Brain | Image size 240x240
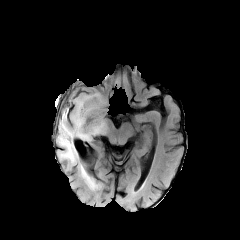
FLAIR magnetic resonance.
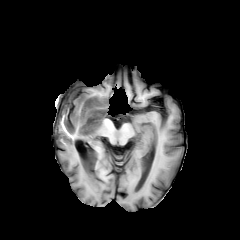
Same slice, T1-weighted MR.
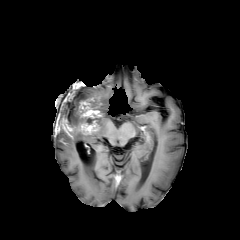
Same slice, post-contrast T1-weighted magnetic resonance.
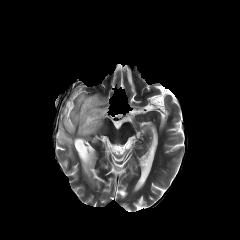
T2-weighted magnetic resonance.
- edema: {"x1": 56, "y1": 93, "x2": 104, "y2": 188}
- non-enhancing tumor core: {"x1": 82, "y1": 117, "x2": 99, "y2": 124}, {"x1": 90, "y1": 98, "x2": 97, "y2": 109}, {"x1": 55, "y1": 116, "x2": 63, "y2": 135}
- enhancing tumor: {"x1": 78, "y1": 120, "x2": 97, "y2": 134}, {"x1": 62, "y1": 118, "x2": 73, "y2": 133}, {"x1": 79, "y1": 98, "x2": 101, "y2": 118}